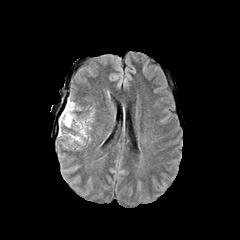
FLAIR magnetic resonance.
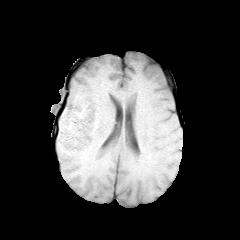
T1-weighted magnetic resonance of the same slice.
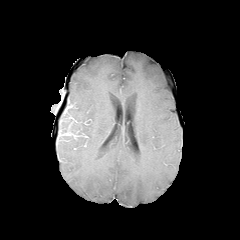
Post-contrast T1-weighted MR image.
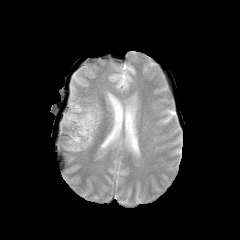
T2-weighted MR image of the same slice.
240x240 | Brain
The edema lies within {"x1": 59, "y1": 97, "x2": 92, "y2": 142}.